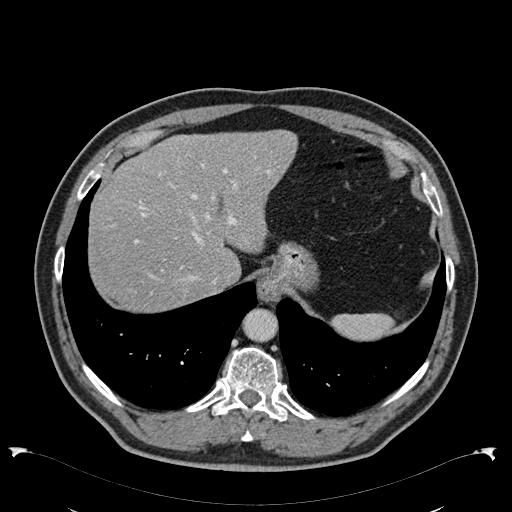 CT scan slice
<segmentation>
  <liver>bbox=[88, 130, 297, 311]</liver>
</segmentation>